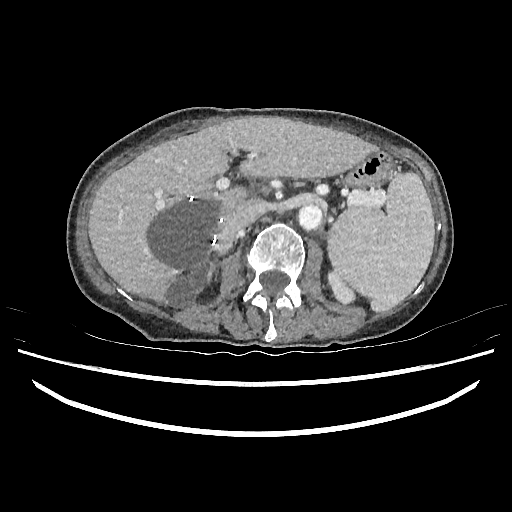

CT
Kidney = bbox=[328, 274, 353, 296].
Liver = bbox=[207, 263, 214, 278]; bbox=[89, 118, 372, 306].
Liver lesion = bbox=[148, 200, 218, 306].